Abdomen. Computed tomography. 512x512.
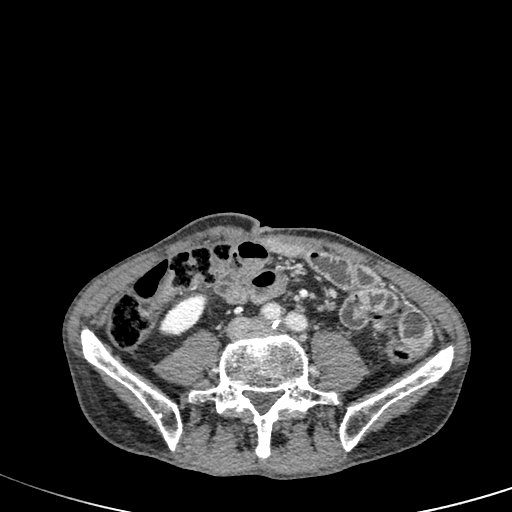
The kidney is located at l=161, t=295, r=204, b=333.